240x240; Head
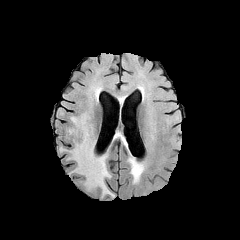
FLAIR MRI.
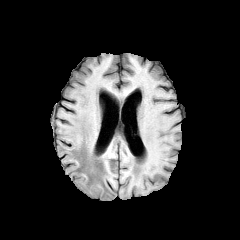
T1-weighted MR.
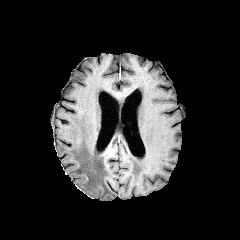
Post-contrast T1-weighted MRI of the same slice.
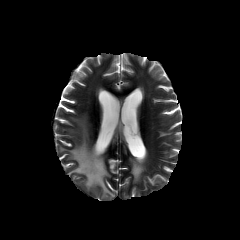
T2-weighted MRI.
Edema at region(127, 156, 145, 183); region(70, 118, 113, 196).